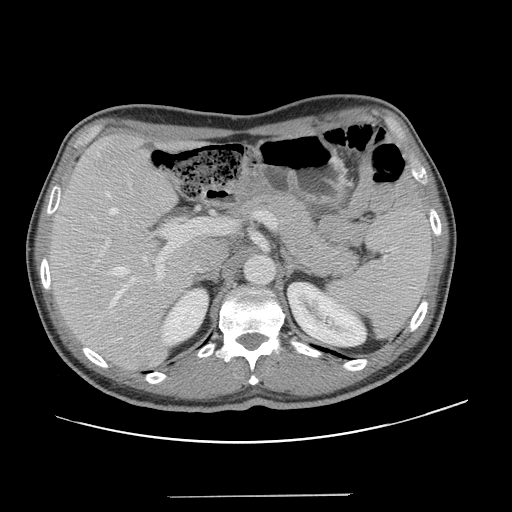 512x512. CT scan slice. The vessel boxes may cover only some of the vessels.
13 hepatic vessel regions are bounded by l=113, t=267, r=127, b=275; l=132, t=345, r=133, b=346; l=110, t=311, r=111, b=312; l=105, t=240, r=110, b=245; l=131, t=277, r=135, b=280; l=127, t=300, r=130, b=303; l=111, t=285, r=126, b=305; l=156, t=268, r=164, b=279; l=110, t=208, r=117, b=214; l=128, t=182, r=130, b=188; l=106, t=192, r=109, b=196; l=143, t=256, r=146, b=260; l=91, t=216, r=94, b=218.